Head, Slice 126 of 155
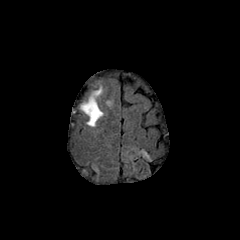
FLAIR MR image.
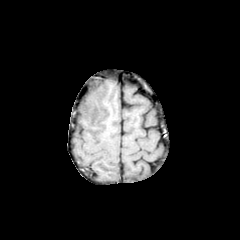
Same slice, T1-weighted MRI.
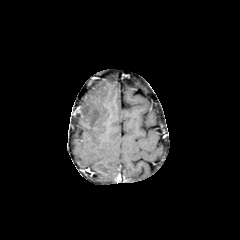
Post-contrast T1-weighted MR image.
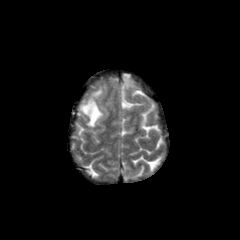
T2-weighted MRI.
edema: <bbox>80, 87, 103, 127</bbox>